Slice 7/40 | Magnetic resonance | Medial temporal lobe

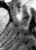 - anterior hippocampus: <box>15,7,19,12</box>